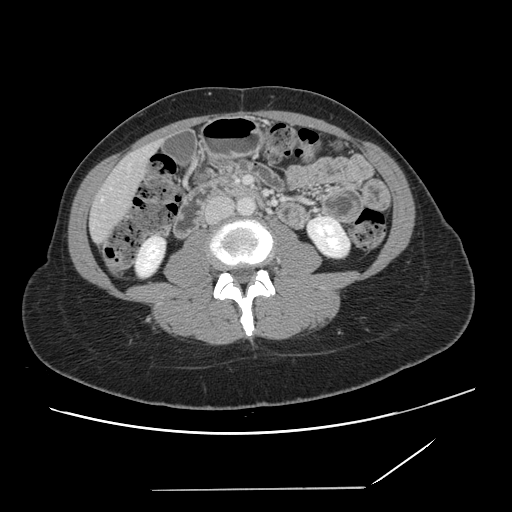
CT slice; Liver
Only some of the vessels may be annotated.
Hepatic vessel: bbox(101, 198, 102, 201).